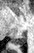 Medial temporal lobe; Magnetic resonance
{
  "posterior_hippocampus": [
    "region(12, 31, 27, 44)"
  ]
}